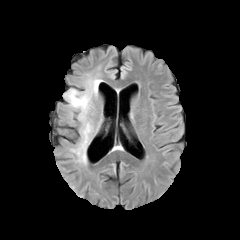
FLAIR MRI.
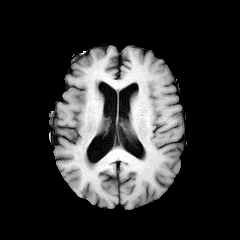
T1-weighted MR image.
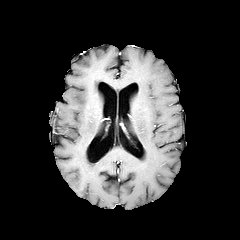
Post-contrast T1-weighted MR of the same slice.
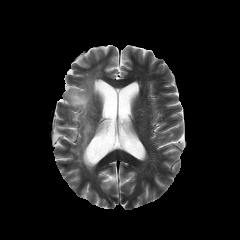
T2-weighted magnetic resonance.
240x240
The edema appears at {"x1": 65, "y1": 72, "x2": 104, "y2": 166}.